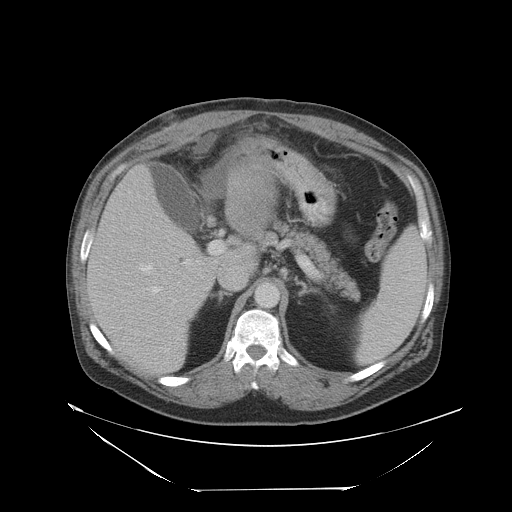
512x512; Liver; CT scan slice
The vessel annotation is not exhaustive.
The liver tumor lies within <box>228,182,268,232</box>. 6 hepatic vessel regions are bounded by <box>184,259,190,264</box>, <box>149,286,161,293</box>, <box>141,263,152,273</box>, <box>166,348,167,350</box>, <box>210,241,223,254</box>, <box>128,191,130,192</box>.